Field of view 408x408 mm; CT scan slice
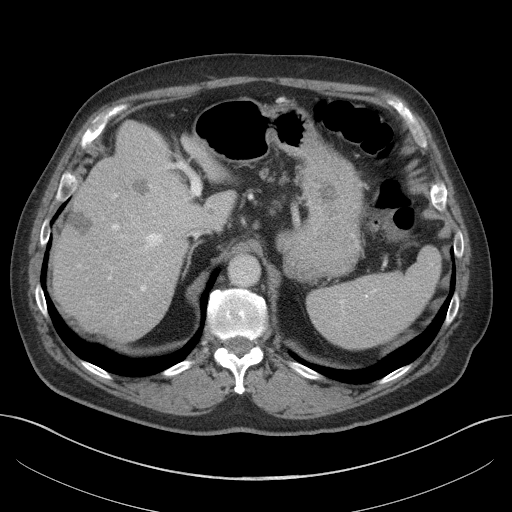

2 liver regions appear at x1=182, y1=134, x2=228, y2=183; x1=52, y1=122, x2=196, y2=342. 2 hepatic lesion regions appear at x1=134, y1=179, x2=149, y2=195; x1=69, y1=213, x2=90, y2=234.